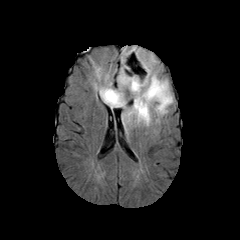
FLAIR magnetic resonance.
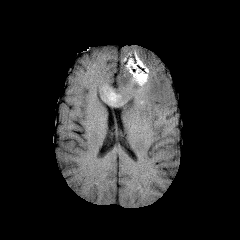
T1-weighted MRI of the same slice.
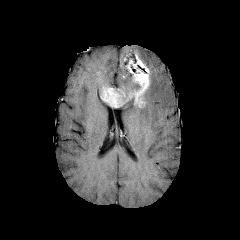
Post-contrast T1-weighted magnetic resonance.
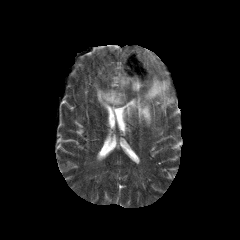
T2-weighted magnetic resonance of the same slice.
Image size 240x240; Brain
enhancing tumor: [132, 64, 149, 105], [101, 87, 124, 107] | non-enhancing tumor core: [126, 57, 147, 77], [139, 91, 146, 108], [114, 83, 140, 104] | edema: [116, 49, 141, 91], [93, 83, 102, 95], [120, 52, 173, 130]